Image size 512x512; CT scan slice

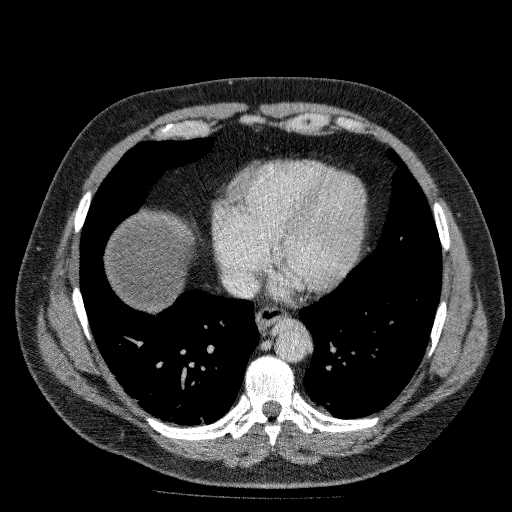
The liver is located at (106, 213, 188, 309).